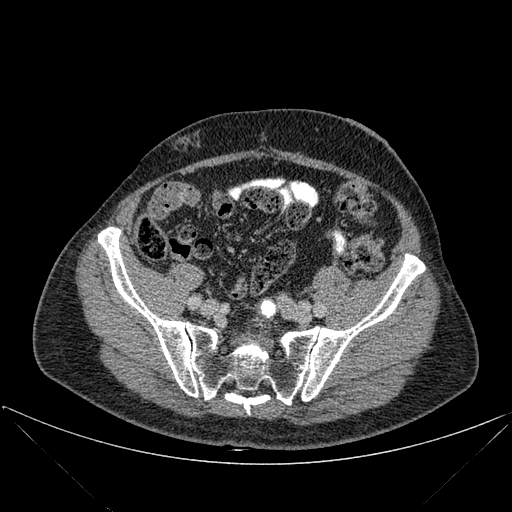

CT slice, 512x512 px
3 bone regions are bounded by bbox=[98, 227, 424, 404]; bbox=[225, 393, 269, 413]; bbox=[261, 300, 275, 317].